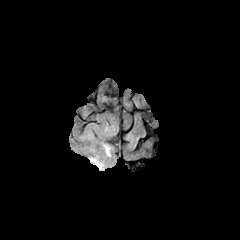
FLAIR MR.
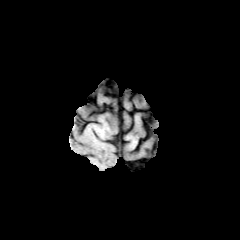
T1-weighted MR image.
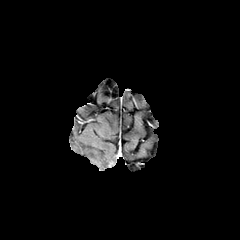
Same slice, post-contrast T1-weighted magnetic resonance.
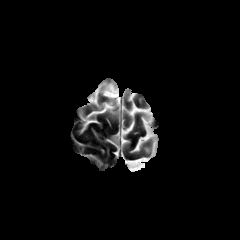
T2-weighted MR image.
240x240 px; Brain
Edema: 101,142,113,158; 89,155,106,170.